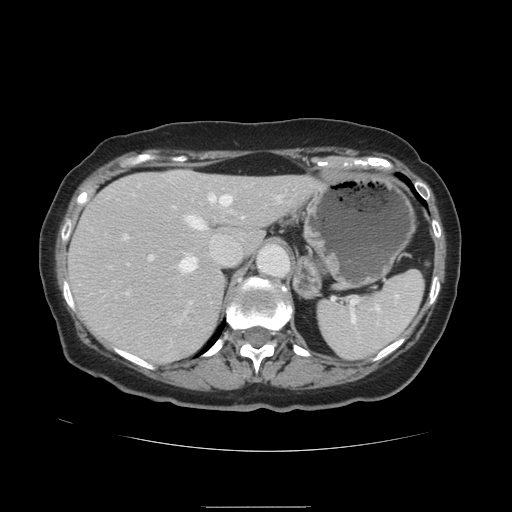
CT scan slice.
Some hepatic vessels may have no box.
Hepatic vessel = 147, 255, 152, 259; 184, 216, 203, 228; 241, 217, 242, 218; 123, 236, 127, 239; 207, 194, 231, 205; 178, 257, 195, 272; 188, 302, 190, 304.